240x240
FLAIR MRI.
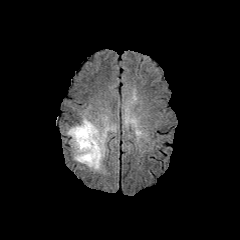
T1-weighted magnetic resonance.
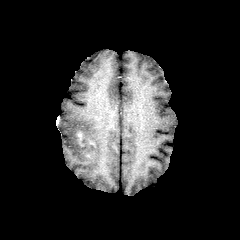
Post-contrast T1-weighted MR image.
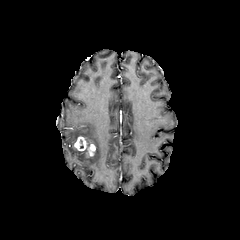
T2-weighted MRI.
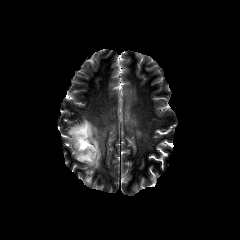
2 edema regions are bounded by (66, 116, 119, 171), (122, 106, 135, 127). The enhancing tumor is bounded by (74, 136, 95, 155).